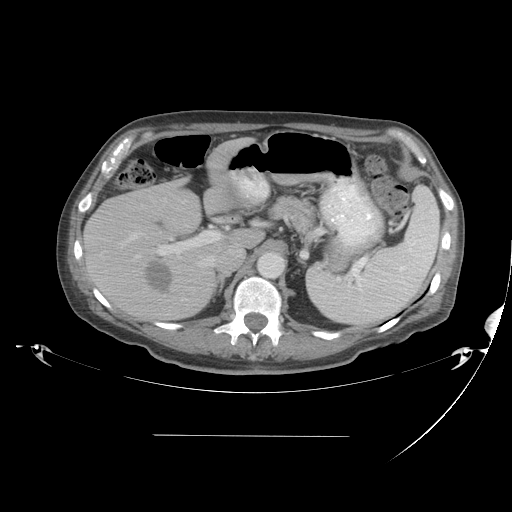

CT slice | Liver | 512x512 px
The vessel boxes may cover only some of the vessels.
liver_tumor:
  - {"x1": 143, "y1": 259, "x2": 173, "y2": 291}
hepatic_vessel:
  - {"x1": 199, "y1": 257, "x2": 213, "y2": 265}
  - {"x1": 164, "y1": 199, "x2": 165, "y2": 201}
  - {"x1": 135, "y1": 255, "x2": 140, "y2": 258}
  - {"x1": 145, "y1": 236, "x2": 150, "y2": 237}
  - {"x1": 118, "y1": 232, "x2": 141, "y2": 247}
  - {"x1": 155, "y1": 231, "x2": 222, "y2": 258}